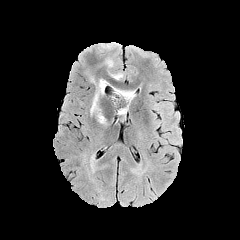
FLAIR MR image.
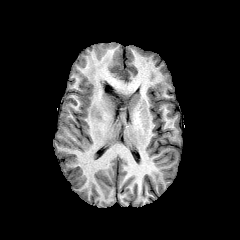
Same slice, T1-weighted MR.
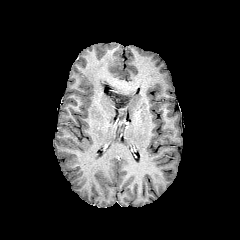
Post-contrast T1-weighted MR.
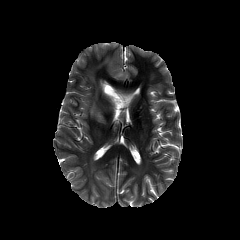
T2-weighted MR.
Brain, 240x240
non-enhancing_tumor_core:
  - bbox=[116, 95, 128, 107]
edema:
  - bbox=[112, 86, 135, 120]
  - bbox=[92, 78, 110, 94]
  - bbox=[106, 57, 114, 65]
  - bbox=[90, 93, 105, 123]